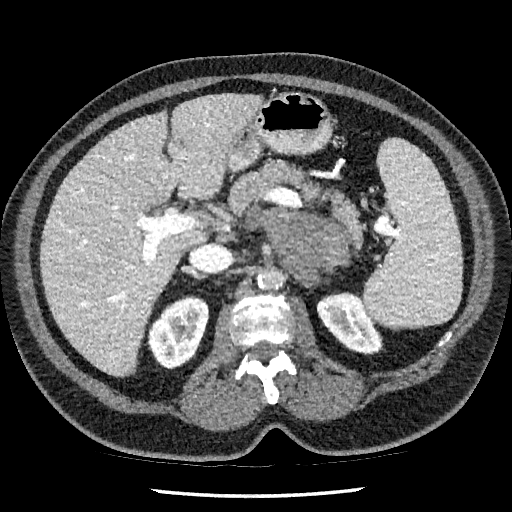

Computed tomography
liver:
  - [x1=41, y1=94, x2=263, y2=375]
kidney:
  - [x1=149, y1=298, x2=207, y2=367]
  - [x1=317, y1=294, x2=380, y2=352]
liver_lesion:
  - [x1=177, y1=140, x2=183, y2=149]